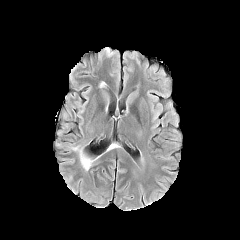
FLAIR MRI.
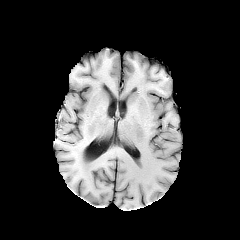
T1-weighted MRI.
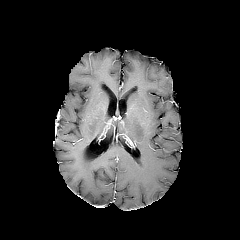
Post-contrast T1-weighted MR.
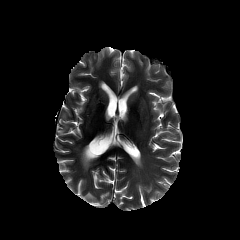
T2-weighted MR.
240x240.
edema: box=[80, 150, 94, 170]